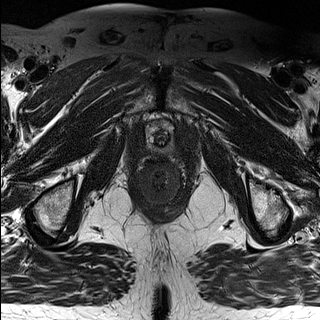
T2-weighted MR.
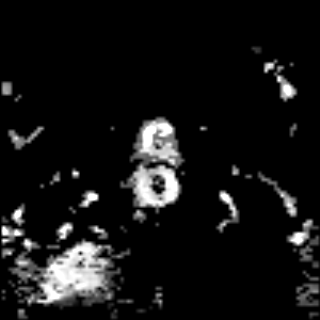
Same slice, ADC MRI.
<segmentation>
  <prostate_transition_zone>x1=150 y1=129 x2=171 y2=149</prostate_transition_zone>
</segmentation>